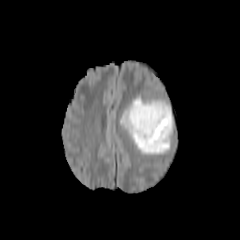
FLAIR MR.
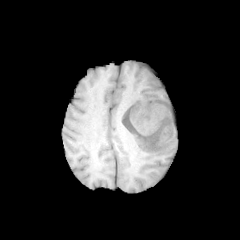
T1-weighted MRI.
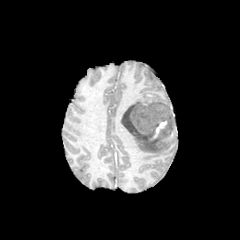
Post-contrast T1-weighted MR.
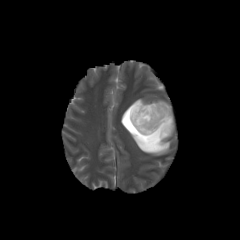
T2-weighted MR image.
The enhancing tumor is at (left=148, top=120, right=167, bottom=140). 2 edema regions appear at (left=119, top=96, right=170, bottom=154), (left=148, top=97, right=171, bottom=111). The non-enhancing tumor core appears at (left=122, top=101, right=173, bottom=143).